CT slice | Liver
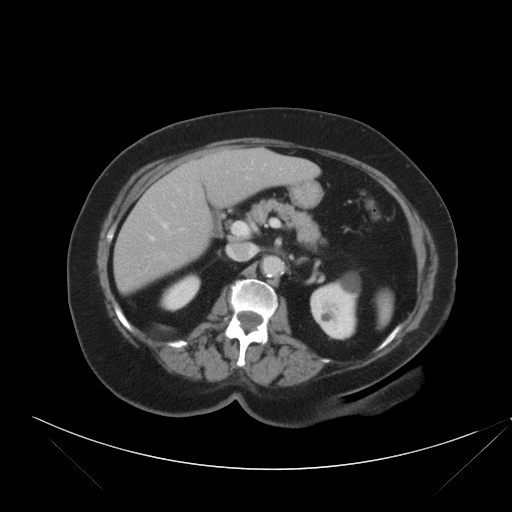
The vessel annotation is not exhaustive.
{"hepatic_vessel": ["(left=246, top=176, right=248, bottom=178)", "(left=162, top=253, right=166, bottom=257)", "(left=176, top=187, right=180, bottom=190)", "(left=148, top=235, right=154, bottom=240)", "(left=264, top=164, right=266, bottom=165)", "(left=194, top=163, right=195, bottom=164)", "(left=153, top=213, right=171, bottom=233)", "(left=245, top=161, right=253, bottom=169)", "(left=172, top=204, right=175, bottom=206)", "(left=180, top=228, right=184, bottom=230)", "(left=292, top=169, right=293, bottom=170)"]}